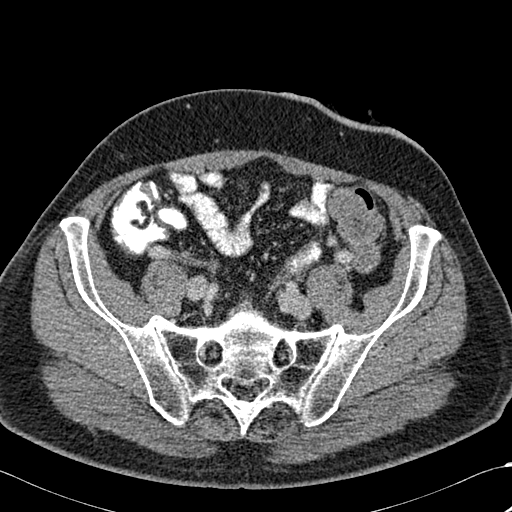

CT slice. 512x512.

<segmentation>
  <bone>bbox(60, 216, 440, 433)</bone>
</segmentation>